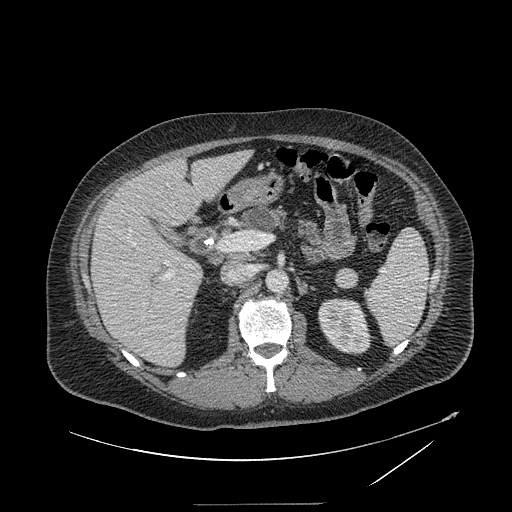 CT slice
pancreas:
  - x1=241 y1=206 x2=286 y2=230
  - x1=298 y1=219 x2=321 y2=245